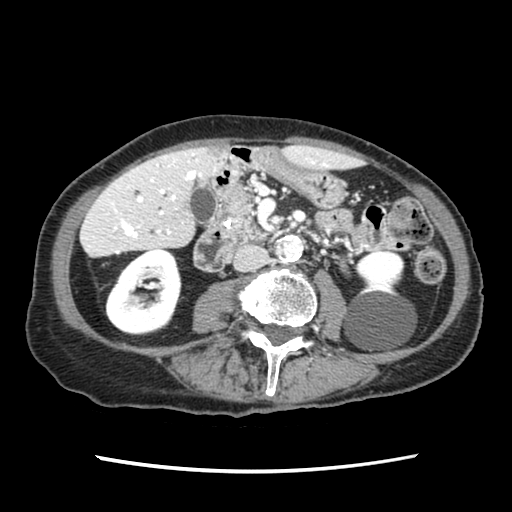

Computed tomography
The pancreas is bounded by 222,188,265,244.